Abdomen, CT, 512x512

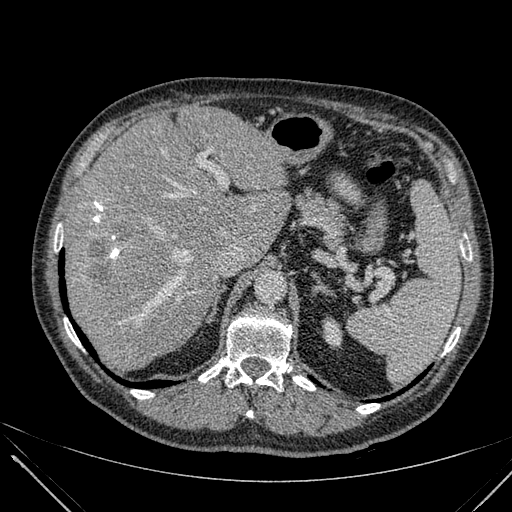

<segmentation>
  <kidney>x1=325, y1=322, x2=340, y2=344</kidney>
  <liver_lesion>x1=116, y1=222, x2=131, y2=237; x1=92, y1=261, x2=109, y2=285; x1=90, y1=241, x2=105, y2=257</liver_lesion>
  <liver>x1=66, y1=108, x2=288, y2=370</liver>
</segmentation>